CT slice; Slice index 440

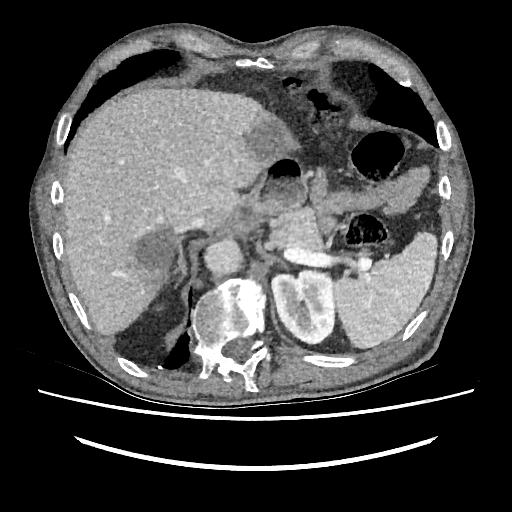 <segmentation>
  <liver>x1=64, y1=87, x2=276, y2=333; x1=286, y1=138, x2=299, y2=154</liver>
  <kidney>x1=272, y1=271, x2=337, y2=343</kidney>
  <liver_lesion>x1=244, y1=114, x2=292, y2=161; x1=129, y1=225, x2=174, y2=290</liver_lesion>
</segmentation>